CT slice. Slice 56/101.

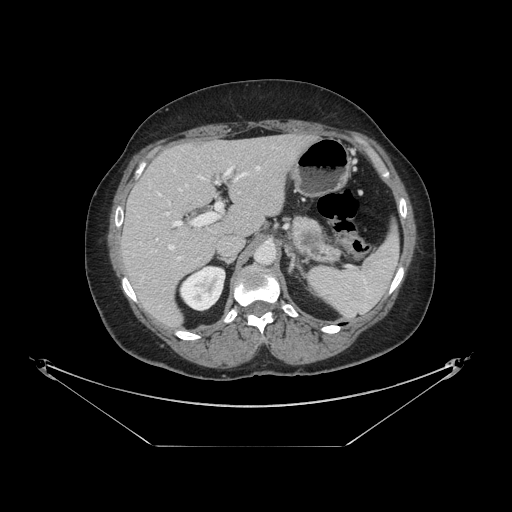

{
  "pancreas": [
    "[291, 215, 340, 263]"
  ],
  "pancreatic_tumor": [
    "[299, 231, 320, 249]"
  ]
}